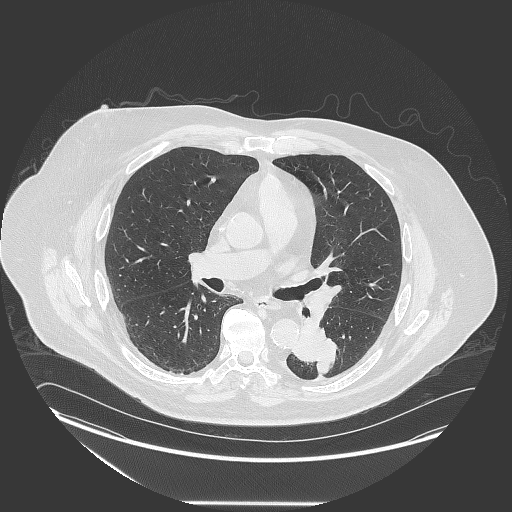
Chest. CT scan slice. 512x512.

• lung tumor: (291,315,339,375)